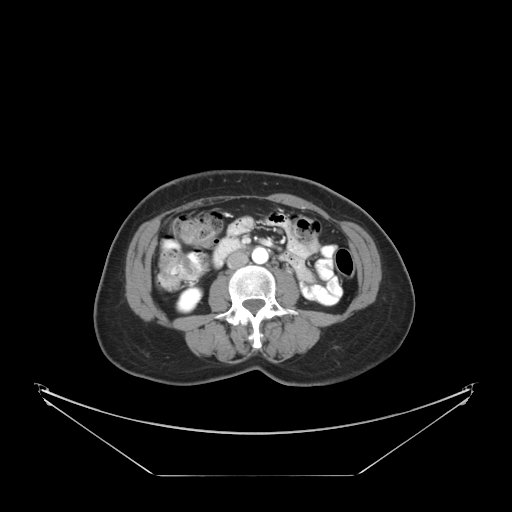
CT image. Image size 512x512. 2 colon tumor regions are located at [x1=178, y1=253, x2=192, y2=274], [x1=159, y1=258, x2=170, y2=278].